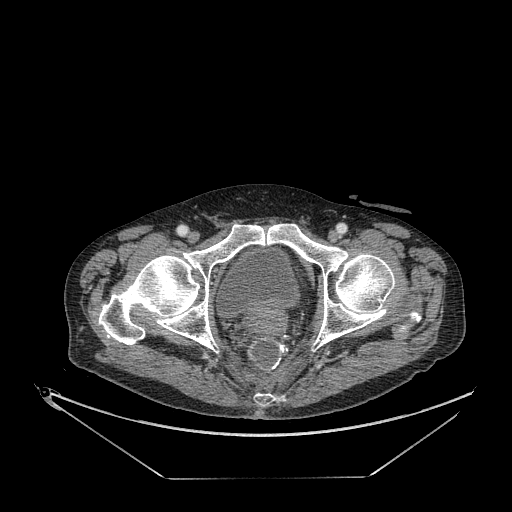 CT scan slice

urinary_bladder:
  - x1=216, y1=245, x2=299, y2=317